Slice 95/117. Liver. Computed tomography. 512x512. 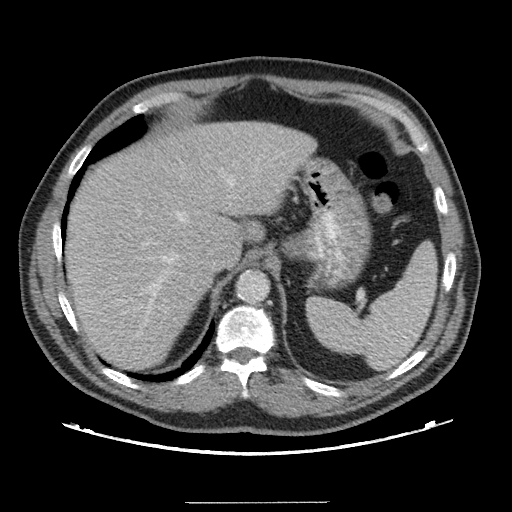

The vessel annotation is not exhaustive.
<segmentation>
  <hepatic_vessel>bbox=[140, 276, 164, 295]; bbox=[228, 180, 232, 185]; bbox=[149, 299, 154, 302]; bbox=[165, 271, 167, 273]; bbox=[168, 211, 188, 222]; bbox=[136, 209, 140, 216]; bbox=[162, 256, 172, 261]</hepatic_vessel>
</segmentation>